Slice 55 of 155, Field of view 240 mm wide, 1.00 mm slice spacing, Brain
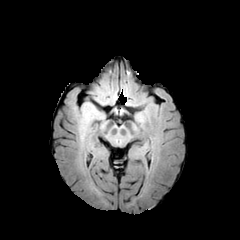
FLAIR MR image.
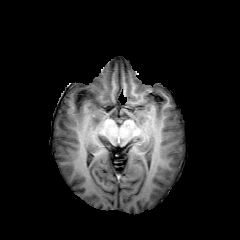
Same slice, T1-weighted MR image.
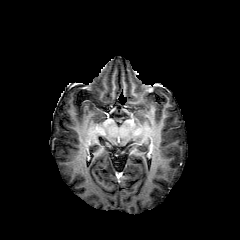
Same slice, post-contrast T1-weighted magnetic resonance.
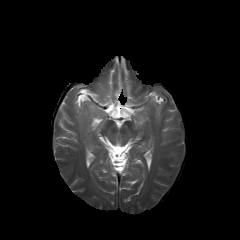
T2-weighted magnetic resonance of the same slice.
Segmented structures:
- edema: 80 100 102 127, 90 90 99 101, 134 110 147 125